Head | Slice index 68 | 240x240
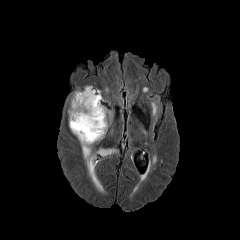
FLAIR magnetic resonance.
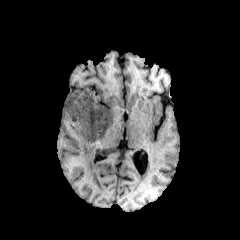
T1-weighted magnetic resonance.
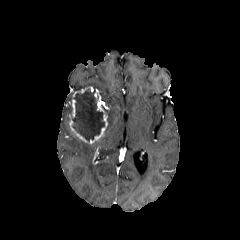
Same slice, post-contrast T1-weighted MR image.
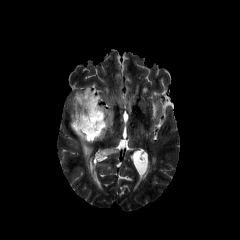
Same slice, T2-weighted magnetic resonance.
2 non-enhancing tumor core regions appear at (x1=68, y1=92, x2=72, y2=114), (x1=73, y1=87, x2=103, y2=140). 3 edema regions are bounded by (x1=108, y1=112, x2=112, y2=126), (x1=80, y1=141, x2=91, y2=157), (x1=99, y1=148, x2=120, y2=156). 3 enhancing tumor regions appear at (x1=92, y1=146, x2=99, y2=164), (x1=94, y1=89, x2=110, y2=111), (x1=69, y1=86, x2=108, y2=144).